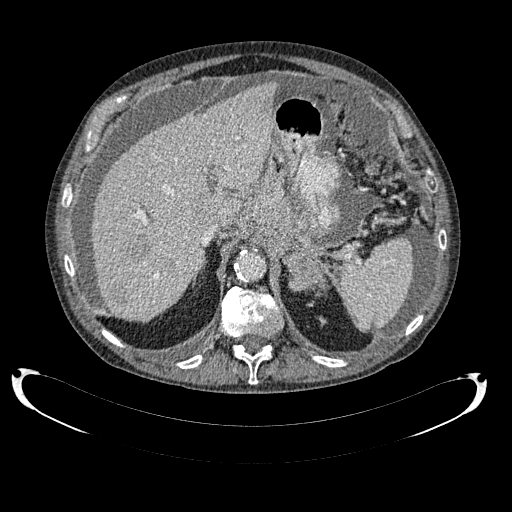
Abdomen; Computed tomography

liver lesion: (123,236,150,262), (195,203,212,219), (113,288,127,304) | liver: (92,81,277,320)